CT scan slice. Slice 171 of 192. 512x512 px.
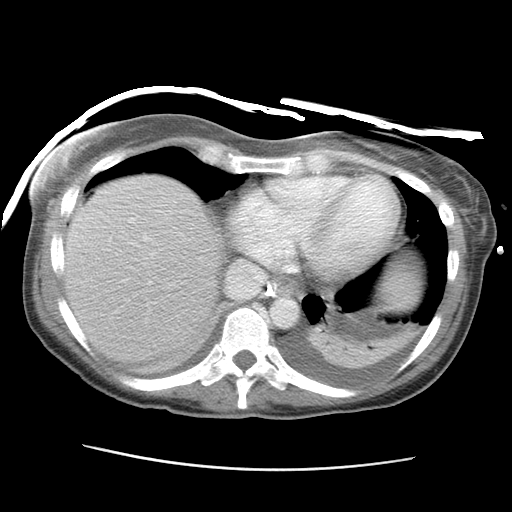

- liver: left=382, top=273, right=418, bottom=310; left=62, top=175, right=223, bottom=362